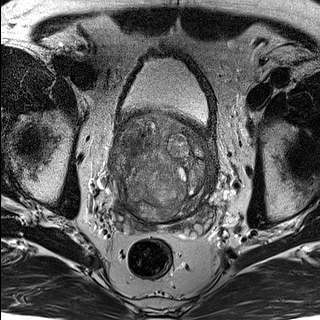
T2-weighted magnetic resonance.
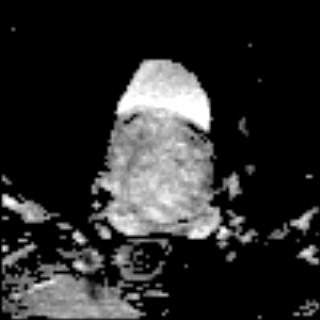
Same slice, ADC MR.
Image size 320x320.
Prostate transition zone: region(111, 114, 216, 221).